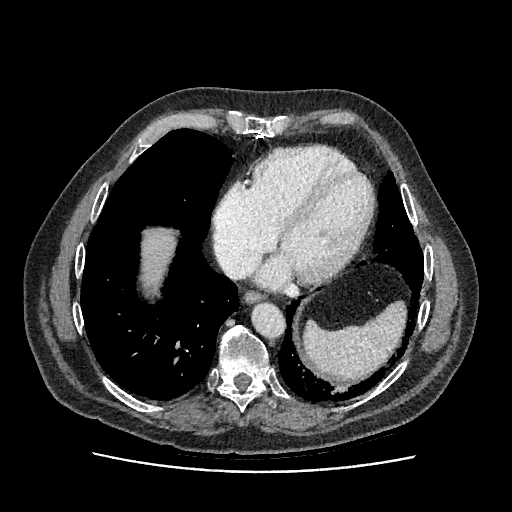 CT slice
Liver at bbox=[141, 228, 174, 285].